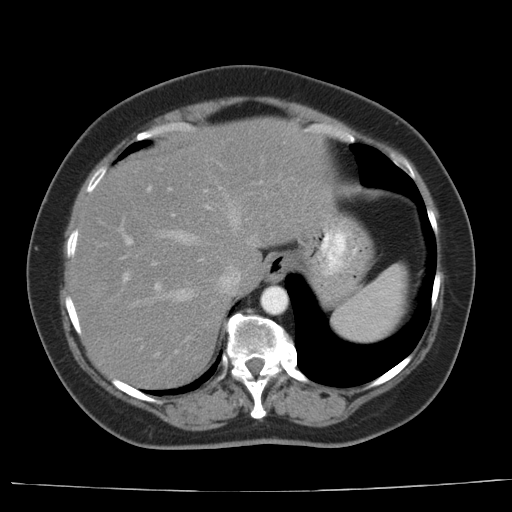
CT image; 512x512 px; Abdomen
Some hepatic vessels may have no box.
Findings:
* hepatic vessel: (123,274,127,280), (174,231,191,242), (124,237,131,244), (175,289,187,300), (155,284,159,289)